CT | Image width 412 mm
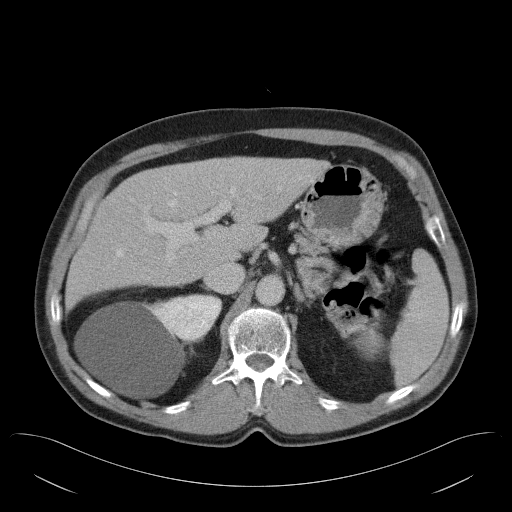

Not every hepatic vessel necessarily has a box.
Hepatic vessel — bbox(169, 200, 175, 205); bbox(231, 187, 235, 195); bbox(116, 250, 122, 255); bbox(247, 189, 249, 191); bbox(130, 199, 132, 200); bbox(144, 206, 148, 213); bbox(144, 216, 160, 232); bbox(167, 243, 179, 262).